Head.
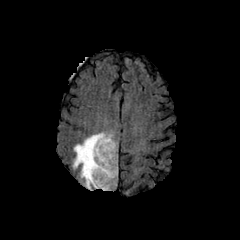
FLAIR MR image.
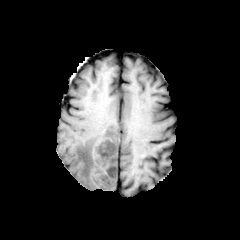
T1-weighted MR of the same slice.
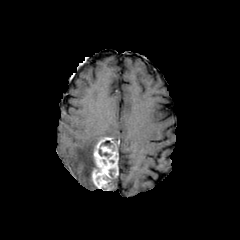
Post-contrast T1-weighted magnetic resonance.
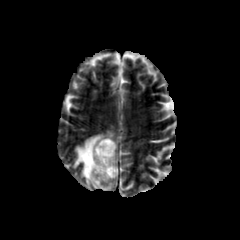
T2-weighted magnetic resonance of the same slice.
Enhancing tumor: [x1=90, y1=136, x2=118, y2=190].
Edema: [x1=72, y1=131, x2=113, y2=190].